CT slice. Field of view 335 mm wide, 1.00 mm slice spacing. 512x512. 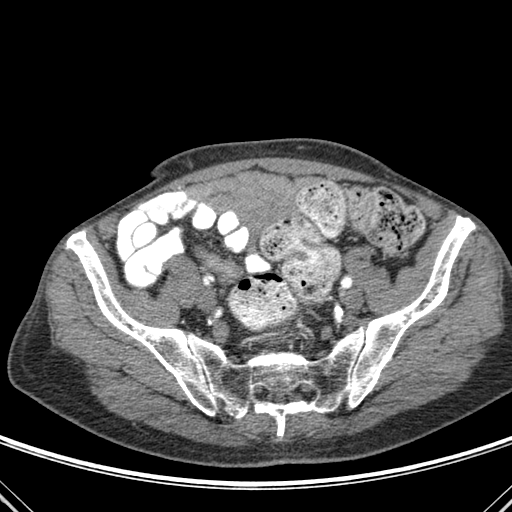 Bone: bounding box box=[66, 216, 475, 436].